240x240, Brain, Slice 85 of 155
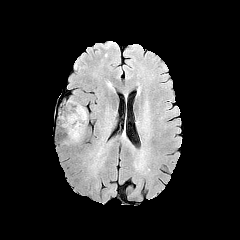
FLAIR MRI.
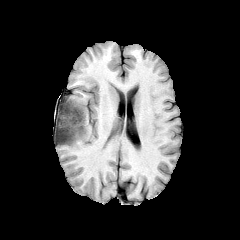
T1-weighted MRI of the same slice.
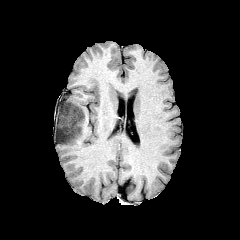
Post-contrast T1-weighted MR image.
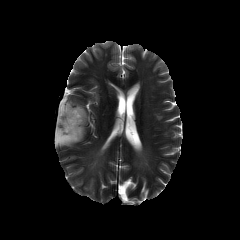
T2-weighted MRI.
{"non-enhancing_tumor_core": ["(x1=57, y1=106, x2=84, y2=143)"], "edema": ["(x1=59, y1=104, x2=77, y2=118)", "(x1=78, y1=105, x2=87, y2=123)"]}